Brain. 240x240 px. Slice 94/155.
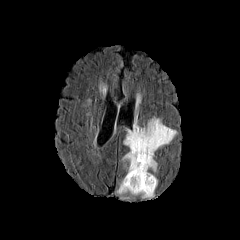
FLAIR magnetic resonance.
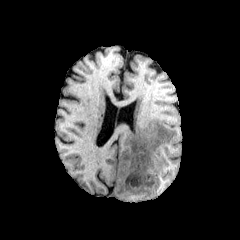
Same slice, T1-weighted magnetic resonance.
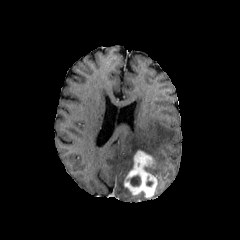
Post-contrast T1-weighted MR image.
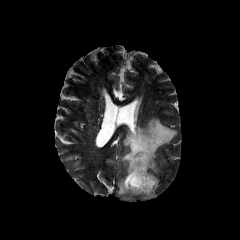
T2-weighted MR image.
Annotated regions:
* edema: x1=116, y1=179, x2=129, y2=196; x1=122, y1=117, x2=177, y2=173
* non-enhancing tumor core: x1=130, y1=175, x2=141, y2=186
* enhancing tumor: x1=124, y1=150, x2=157, y2=197